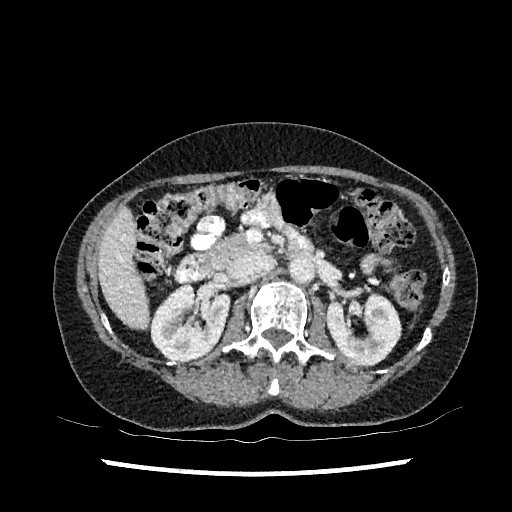

CT image. Image size 512x512.
* liver: (99, 209, 148, 329)
* kidney: (151, 283, 229, 360), (327, 295, 400, 364)